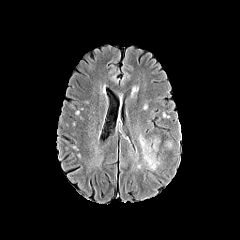
FLAIR MR image.
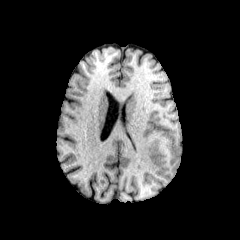
T1-weighted MRI.
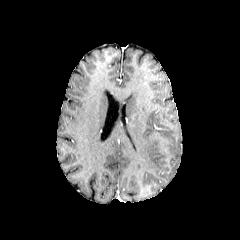
Post-contrast T1-weighted MR image.
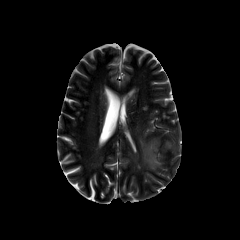
T2-weighted MR.
Brain
The edema is at x1=140 y1=137 x2=158 y2=169.